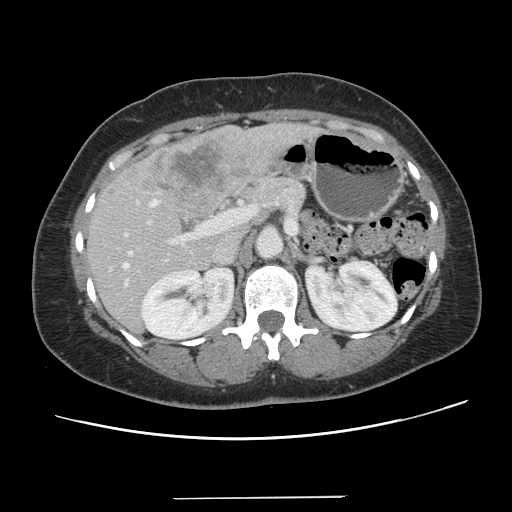
CT slice, Image size 512x512

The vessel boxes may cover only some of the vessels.
- hepatic vessel: box=[136, 200, 138, 203]; box=[129, 251, 132, 254]; box=[125, 233, 127, 236]; box=[148, 221, 150, 223]; box=[125, 280, 127, 285]; box=[150, 199, 158, 206]; box=[170, 217, 219, 244]; box=[123, 263, 128, 268]; box=[239, 201, 242, 204]; box=[219, 209, 250, 230]
- liver tumor: box=[138, 139, 249, 198]